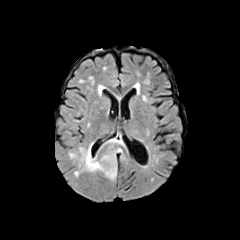
FLAIR MRI.
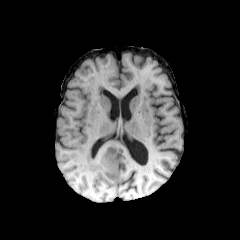
T1-weighted MR image.
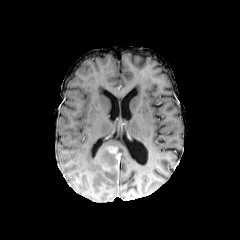
Same slice, post-contrast T1-weighted MRI.
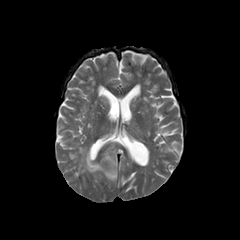
Same slice, T2-weighted MRI.
Image size 240x240.
Edema — 69,152,77,160; 78,141,116,180; 101,132,125,153.
Enhancing tumor — 106,146,121,172.
Non-enhancing tumor core — 98,145,117,174.